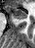
35x48, Magnetic resonance

<segmentation>
  <posterior_hippocampus>x1=19, y1=18, x2=27, y2=19</posterior_hippocampus>
  <anterior_hippocampus>x1=7, y1=5, x2=28, y2=17</anterior_hippocampus>
</segmentation>